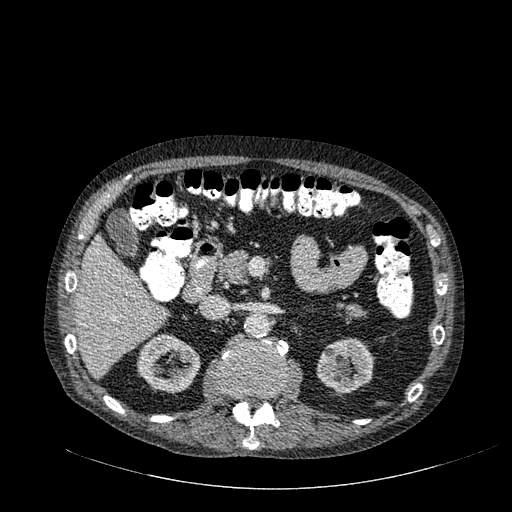 CT slice. 512x512.
Kidney: (x1=316, y1=338, x2=374, y2=396), (x1=137, y1=334, x2=200, y2=393).
Liver: (x1=76, y1=236, x2=166, y2=376).